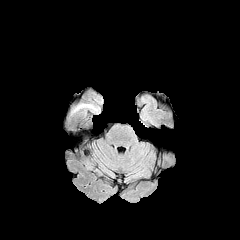
FLAIR MR image.
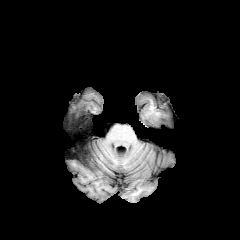
T1-weighted MR of the same slice.
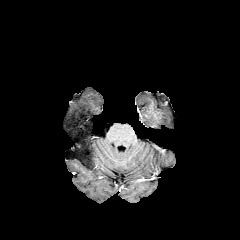
Post-contrast T1-weighted MR of the same slice.
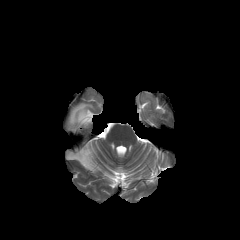
Same slice, T2-weighted magnetic resonance.
240x240
2 non-enhancing tumor core regions are bounded by (x1=72, y1=108, x2=89, y2=122), (x1=79, y1=150, x2=92, y2=167). The edema lies within (x1=70, y1=102, x2=100, y2=123).